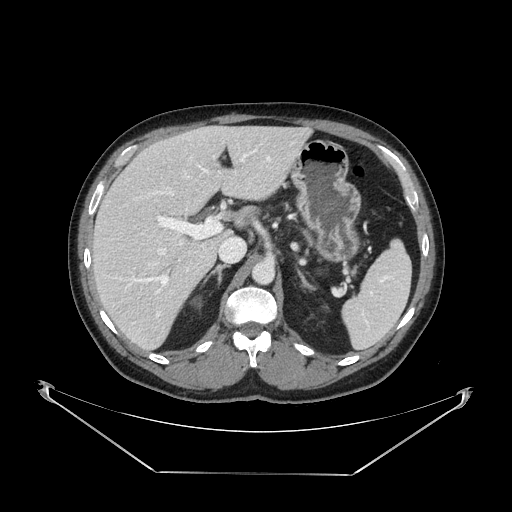

CT slice. pancreas: 302, 228, 314, 245